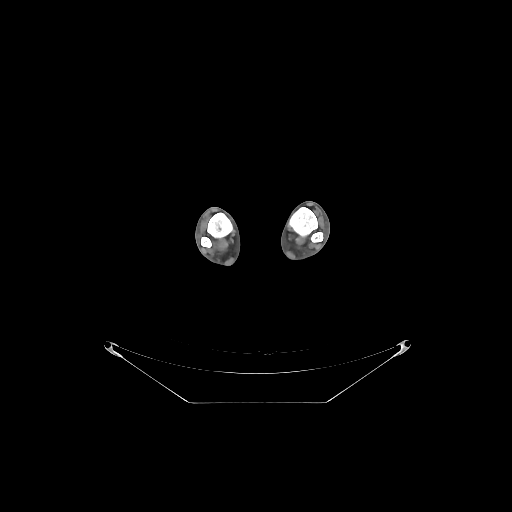

CT slice.
4 bone regions are bounded by l=289, t=207, r=317, b=237; l=311, t=232, r=323, b=242; l=207, t=213, r=232, b=238; l=201, t=237, r=211, b=247.